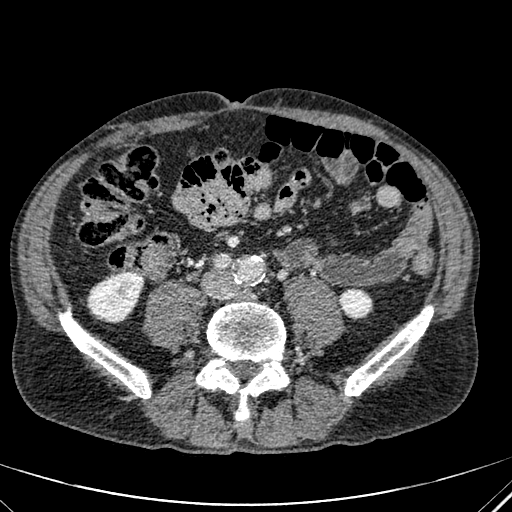
CT slice
{"kidney": ["(341,290,370,316)", "(89,273,142,320)"]}